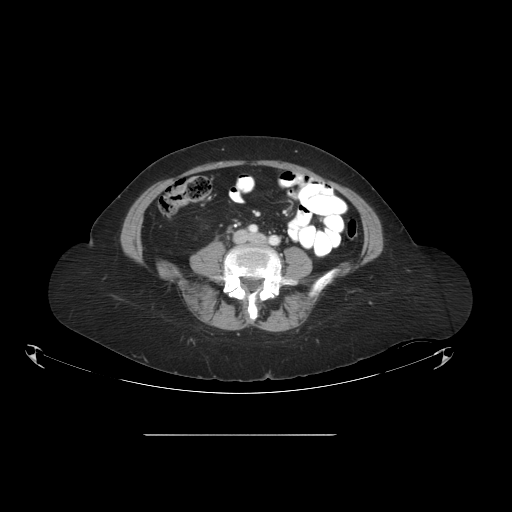 CT slice
Colon tumor = box=[164, 176, 205, 205].